Slice 295 of 427; CT

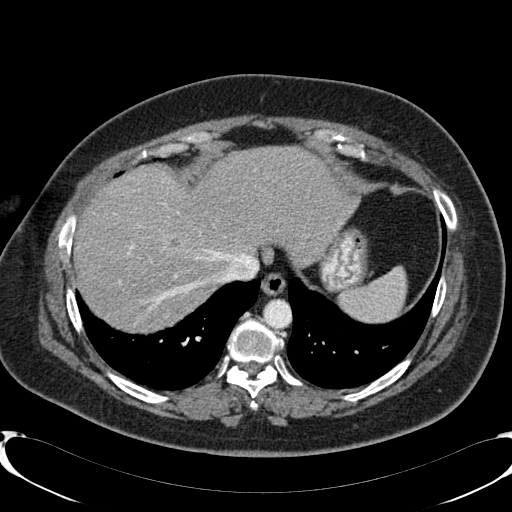

The liver lesion is located at box=[167, 236, 181, 250]. The liver is bounded by box=[75, 148, 359, 330].